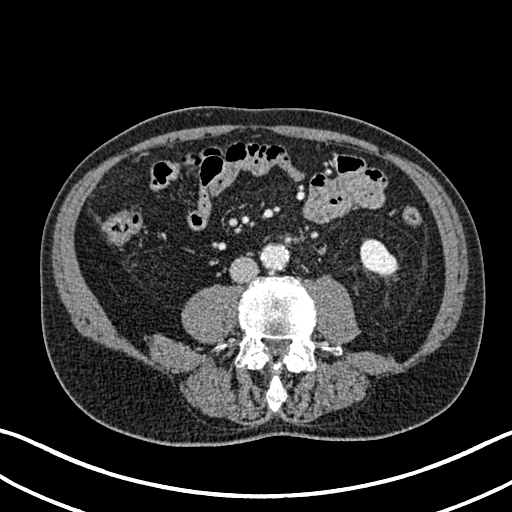 Abdomen. CT. The kidney is bounded by x1=361 y1=240 x2=396 y2=274.